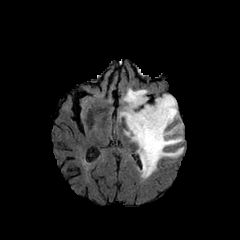
FLAIR MR.
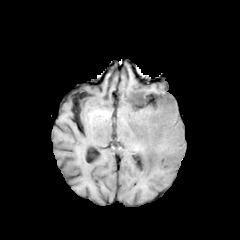
Same slice, T1-weighted MR.
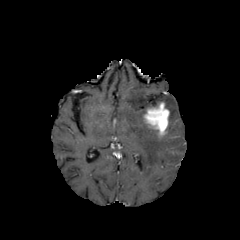
Same slice, post-contrast T1-weighted MR.
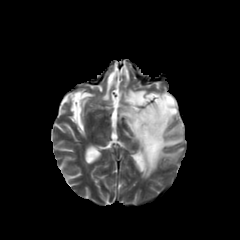
T2-weighted MR.
Head
* enhancing tumor: bbox(143, 101, 169, 139)
* edema: bbox(117, 87, 184, 178)